FLAIR MR image.
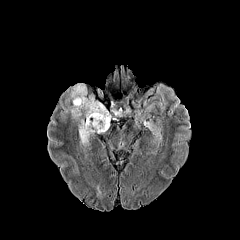
T1-weighted MRI.
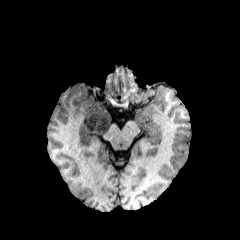
Post-contrast T1-weighted MR image.
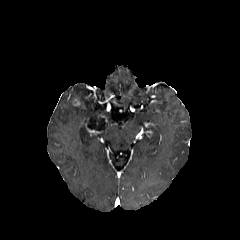
T2-weighted MR image.
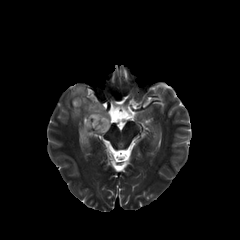
Head, Image size 240x240
The non-enhancing tumor core appears at box=[84, 110, 110, 132]. 2 edema regions are located at box=[68, 84, 107, 124]; box=[78, 124, 90, 152].